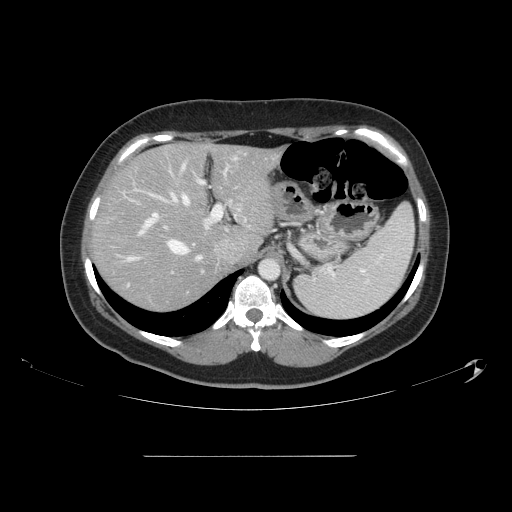 CT slice.
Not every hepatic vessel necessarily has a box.
Hepatic vessel = bbox=[183, 195, 188, 203]; bbox=[196, 256, 200, 260]; bbox=[183, 162, 185, 167]; bbox=[171, 194, 175, 199]; bbox=[205, 206, 222, 228]; bbox=[244, 219, 246, 220]; bbox=[126, 257, 135, 260]; bbox=[148, 193, 159, 197]; bbox=[139, 231, 143, 234]; bbox=[145, 213, 157, 227]; bbox=[168, 240, 187, 254]; bbox=[197, 180, 203, 183]; bbox=[234, 157, 235, 158].